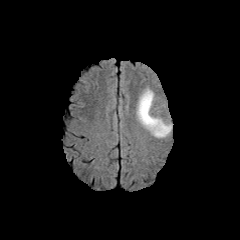
FLAIR magnetic resonance.
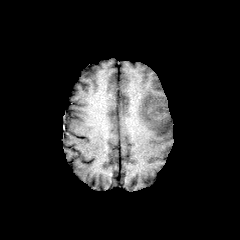
T1-weighted magnetic resonance.
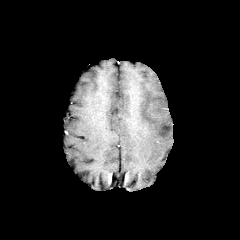
Same slice, post-contrast T1-weighted MR image.
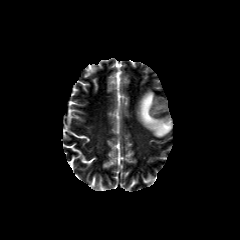
T2-weighted MR image.
240x240 px
<segmentation>
  <edema>(136, 88, 171, 138)</edema>
</segmentation>